CT, Field of view 399 mm wide, 2.50 mm slice spacing
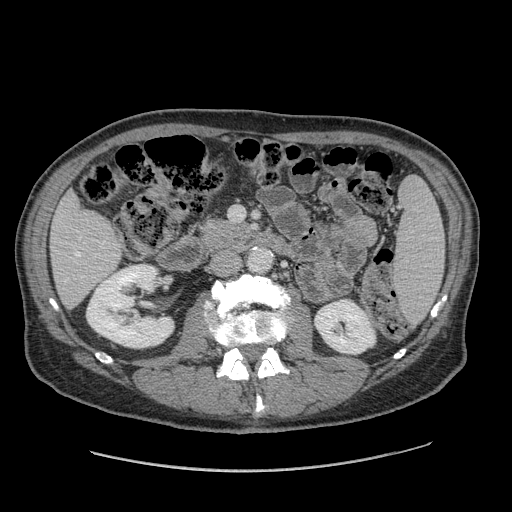
pancreas:
  - x1=206 y1=220 x2=248 y2=242